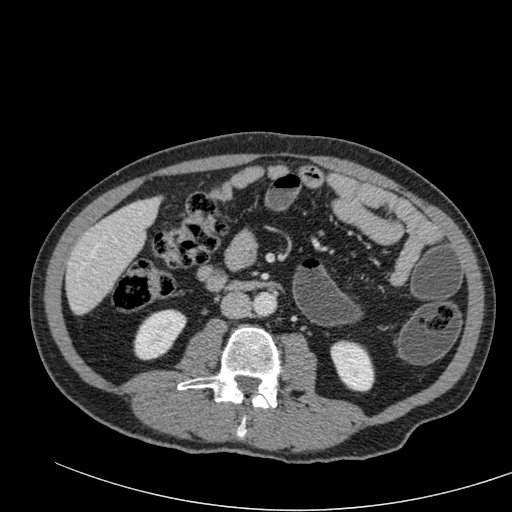
Abdomen, Computed tomography
Kidney: bounding box box=[331, 342, 373, 390]; box=[135, 310, 185, 359].
Liver: bounding box box=[66, 198, 159, 314].